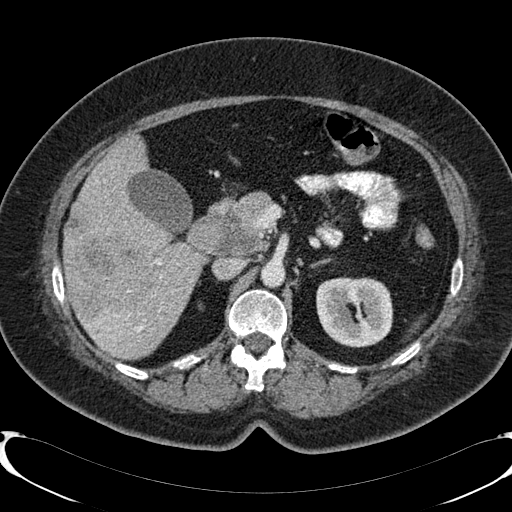
Computed tomography | 512x512 px
Kidney — bbox=[317, 278, 391, 346].
Liver — bbox=[65, 137, 201, 359].
Focal liver lesion — bbox=[70, 209, 161, 318].